FLAIR MRI.
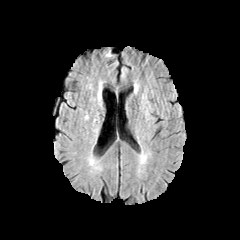
T1-weighted magnetic resonance.
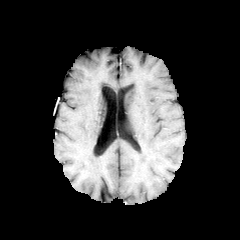
Post-contrast T1-weighted MRI.
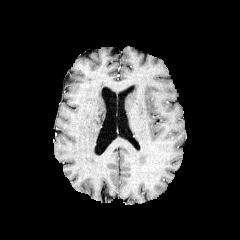
T2-weighted MR.
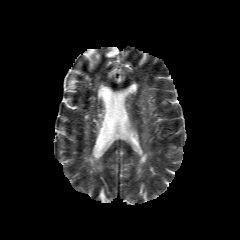
Image size 240x240
<segmentation>
  <edema>x1=142 y1=89 x2=150 y2=120</edema>
</segmentation>